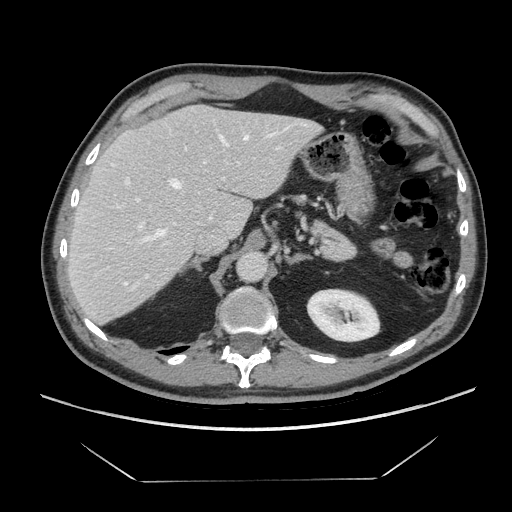

512x512 px | Computed tomography

The pancreas is at l=313, t=222, r=356, b=260.